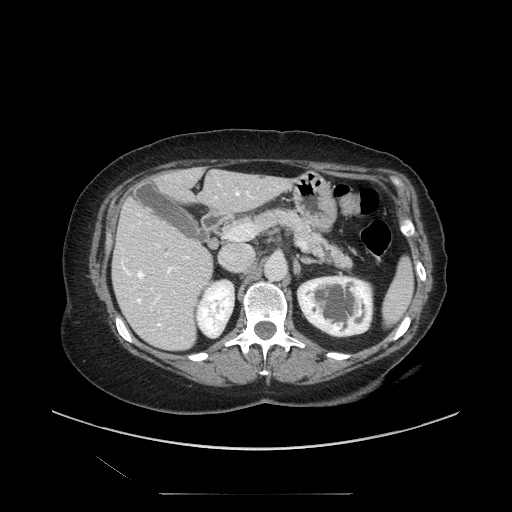 Image size 512x512 | CT
pancreas:
  - 231 208 351 269